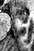

Medial temporal lobe | MR

Anterior hippocampus at 12:7:28:23.